FLAIR MR image.
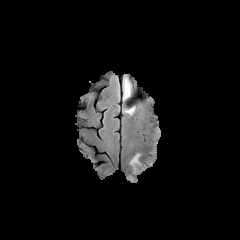
T1-weighted MRI.
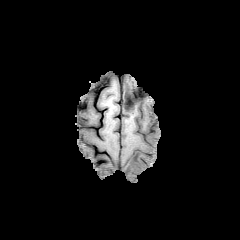
Post-contrast T1-weighted MR.
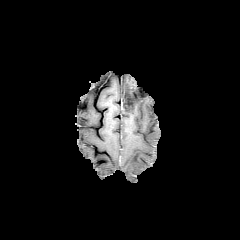
T2-weighted MR image.
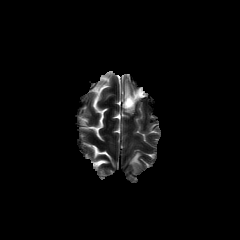
Edema = (left=128, top=151, right=142, bottom=173), (left=122, top=80, right=129, bottom=100), (left=122, top=108, right=133, bottom=115).